Slice 552 of 685. CT slice. Abdomen. 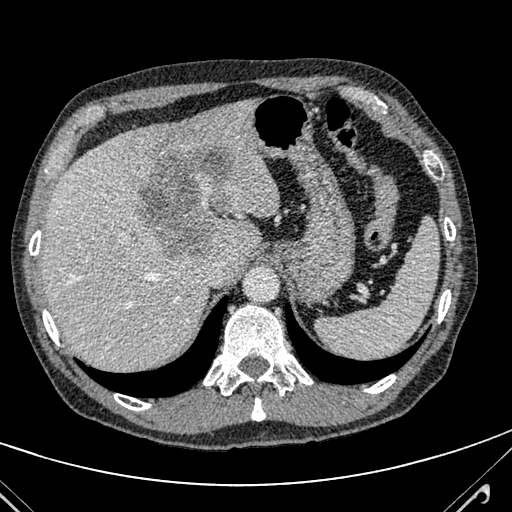 <segmentation>
  <focal_liver_lesion>bbox=[138, 141, 234, 261]</focal_liver_lesion>
  <liver>bbox=[42, 101, 279, 370]</liver>
</segmentation>